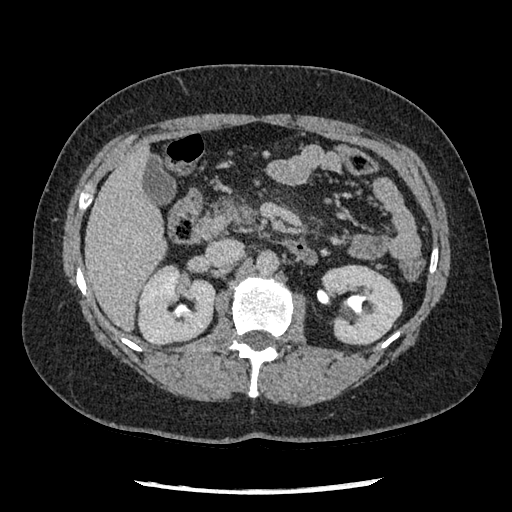
Abdomen; CT scan slice
Pancreas: bounding box {"x1": 213, "y1": 195, "x2": 256, "y2": 226}.